FLAIR MRI.
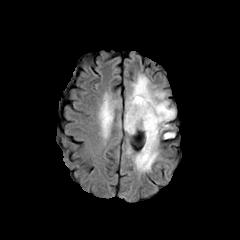
T1-weighted MRI.
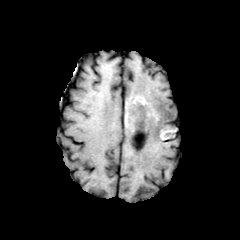
Post-contrast T1-weighted MRI.
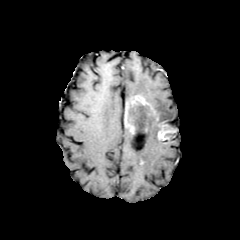
T2-weighted MR.
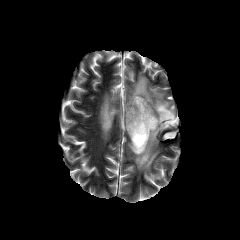
240x240 px.
Non-enhancing tumor core: bounding box [124,100,160,137], [159,126,168,139].
Edema: bounding box [99,100,114,135], [132,128,161,172], [124,73,175,137], [130,105,158,123].
Enhancing tumor: bounding box [126,96,147,110], [128,123,134,133].